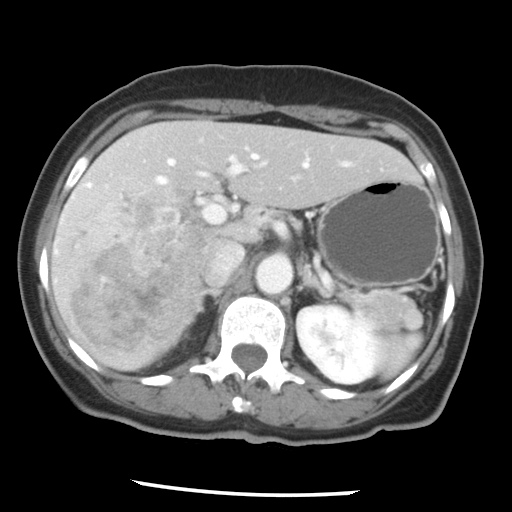 Image size 512x512. Computed tomography. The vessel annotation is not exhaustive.
Liver tumor — (70,220,203,350).
Hepatic vessel — (197,199,224,222), (344,162,349,165), (105,185,107,188), (250,153,258,158), (198,172,206,176), (82,181,93,190), (231,158,244,173), (303,160,308,167), (155,175,167,185), (167,158,174,165), (213,245,242,276).